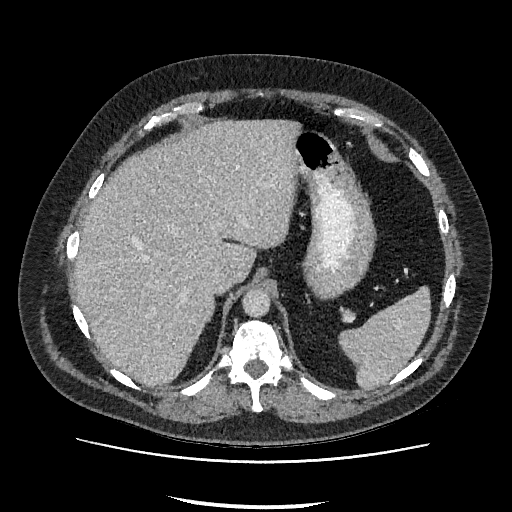
Abdomen; CT image
The liver appears at (x1=76, y1=120, x2=297, y2=385).